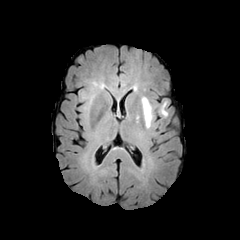
FLAIR MRI.
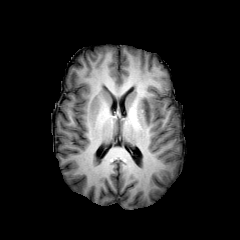
T1-weighted magnetic resonance of the same slice.
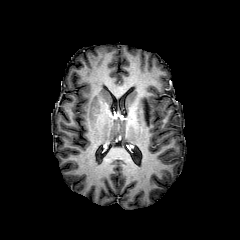
Post-contrast T1-weighted MR.
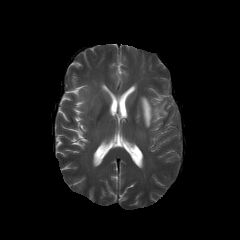
Same slice, T2-weighted MR image.
Head
edema:
  - (x1=137, y1=96, x2=153, y2=128)
  - (x1=154, y1=100, x2=167, y2=117)